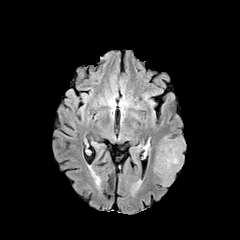
FLAIR MR.
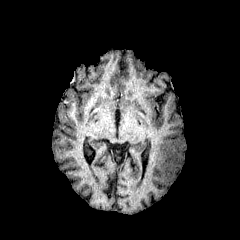
T1-weighted MR.
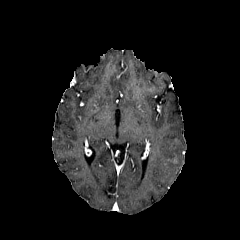
Same slice, post-contrast T1-weighted magnetic resonance.
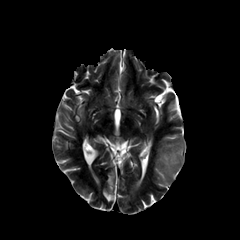
Same slice, T2-weighted MRI.
240x240 px; Brain
Enhancing tumor: (168, 156, 178, 163).
Edema: (152, 135, 173, 187), (173, 155, 183, 174).
Non-enhancing tumor core: (163, 138, 185, 178).